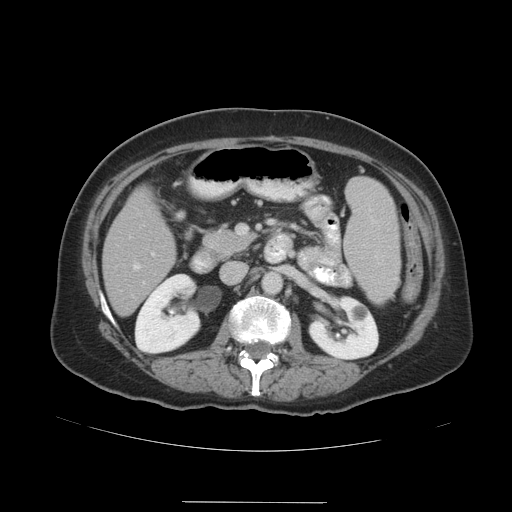

Image size 512x512 | Computed tomography | Abdomen
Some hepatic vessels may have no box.
2 hepatic vessel regions are located at {"x1": 133, "y1": 264, "x2": 139, "y2": 269}, {"x1": 152, "y1": 253, "x2": 153, "y2": 255}.